CT; Liver; 512x512 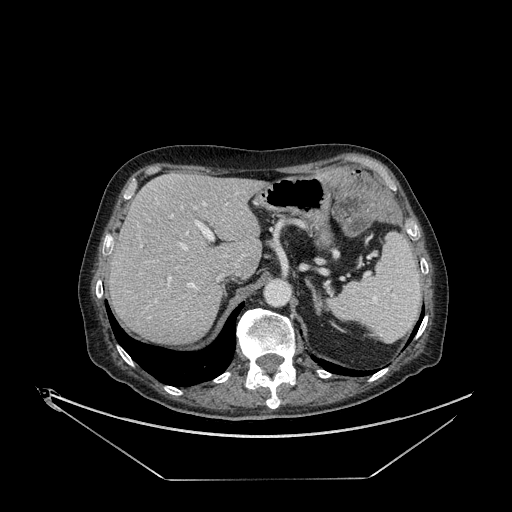

The liver is at l=110, t=173, r=263, b=344.